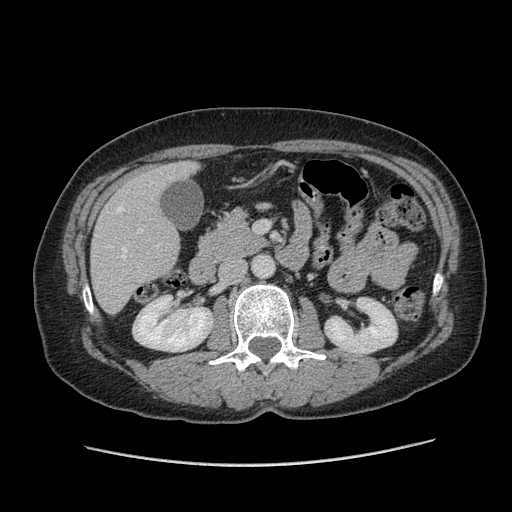

Liver; Image size 512x512; CT scan slice
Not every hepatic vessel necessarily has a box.
The hepatic vessel is located at bbox=[138, 230, 141, 232].